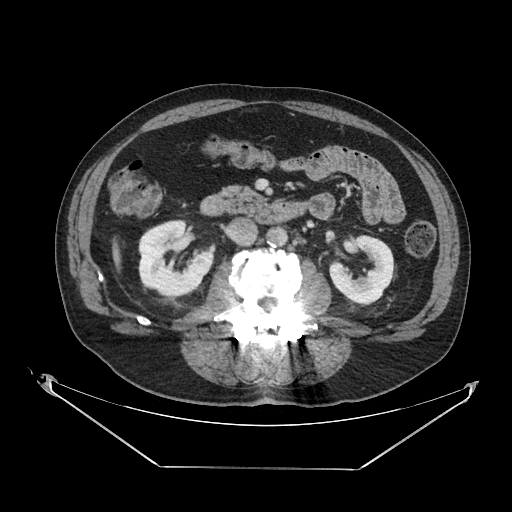
CT image; Abdomen
<segmentation>
  <pancreas>left=217, top=184, right=265, bottom=214</pancreas>
</segmentation>